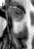
34x49, Magnetic resonance, Medial temporal lobe
The anterior hippocampus is located at (left=8, top=6, right=24, bottom=20). The posterior hippocampus is bounded by (left=15, top=21, right=20, bottom=21).